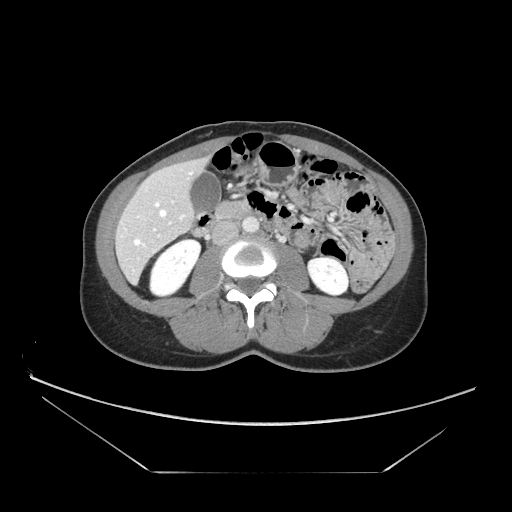
512x512. CT slice. Pancreas: bounding box (216, 201, 251, 218).